CT; Abdomen

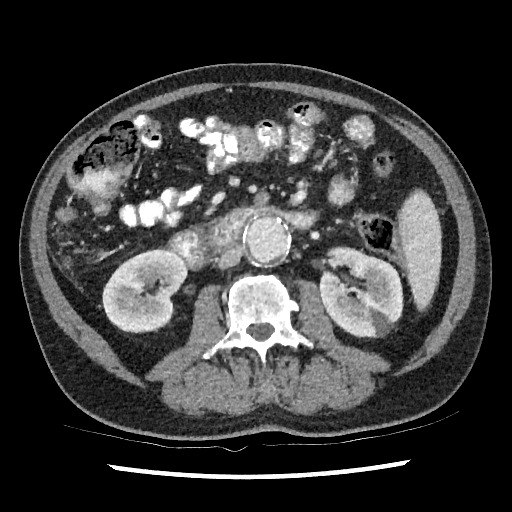 kidney:
  - box=[103, 249, 186, 332]
  - box=[320, 248, 402, 336]